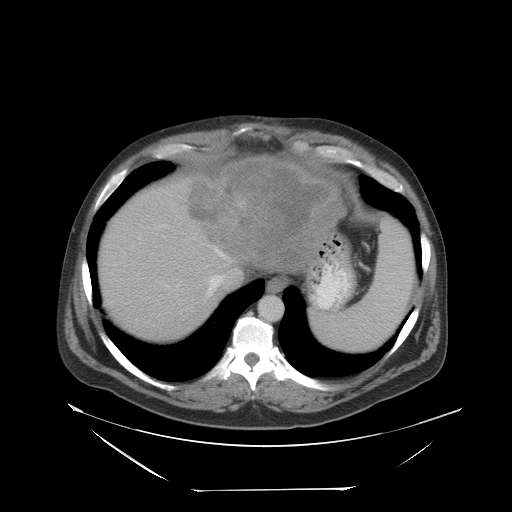
CT slice.
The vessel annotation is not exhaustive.
liver_tumor:
  - 186,161,329,258
hepatic_vessel:
  - 207,275,224,296
  - 214,248,226,258